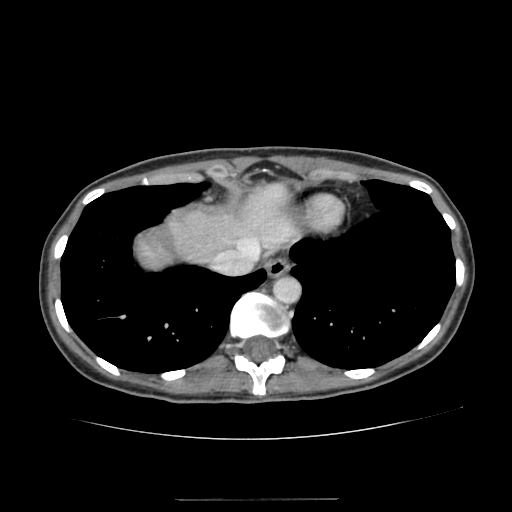
CT scan slice
Liver = x1=141 y1=184 x2=292 y2=265.